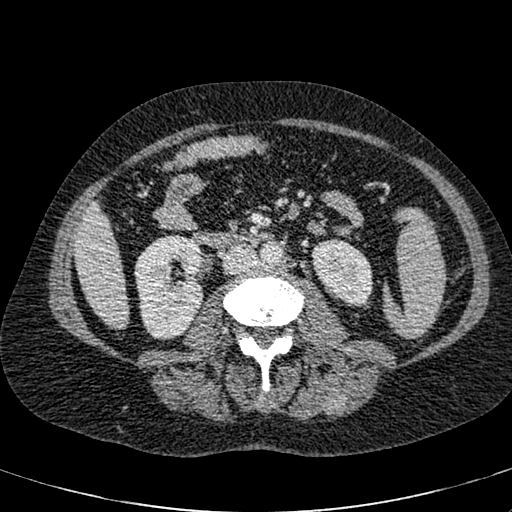

Abdomen; 512x512 px; Computed tomography
{"kidney": ["x1=135 y1=236 x2=202 y2=338", "x1=312 y1=240 x2=371 y2=305"], "liver": ["x1=75 y1=206 x2=127 y2=326"]}